Brain, Image size 240x240
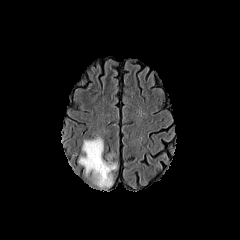
FLAIR MRI.
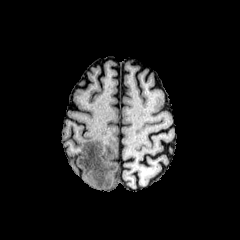
Same slice, T1-weighted MR image.
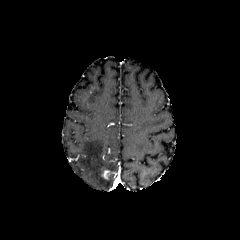
Post-contrast T1-weighted MR image.
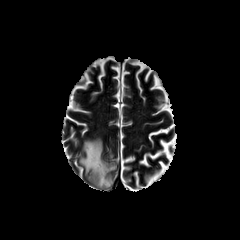
T2-weighted MR.
Findings:
- edema: <bbox>79, 139, 116, 188</bbox>